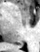
MR image. 40x52.
Annotated regions:
- posterior hippocampus: box=[18, 43, 23, 45]